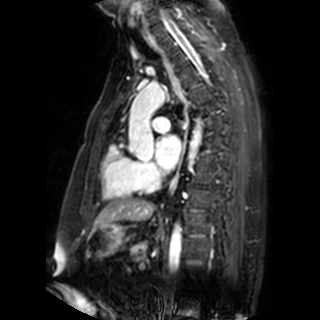

MRI slice
{"left_atrium": ["bbox(155, 135, 180, 170)"]}